CT slice, Pelvis
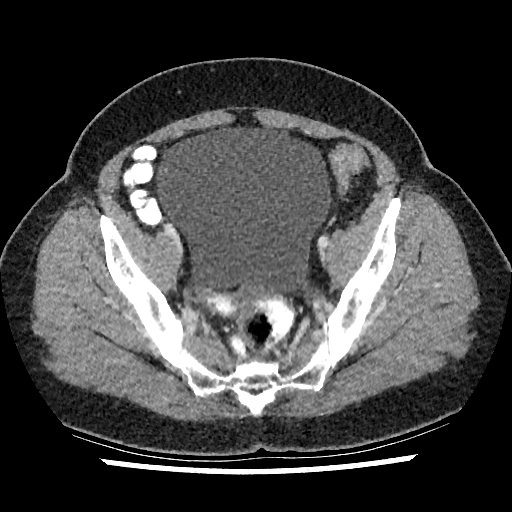
Urinary bladder: [156, 125, 331, 295].